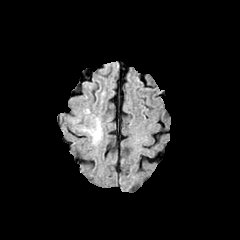
FLAIR MRI.
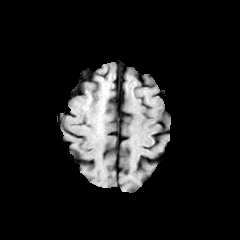
T1-weighted magnetic resonance of the same slice.
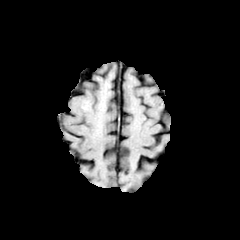
Post-contrast T1-weighted MR.
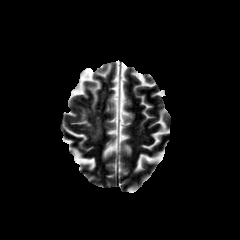
T2-weighted MRI.
edema: x1=91, y1=122, x2=101, y2=140